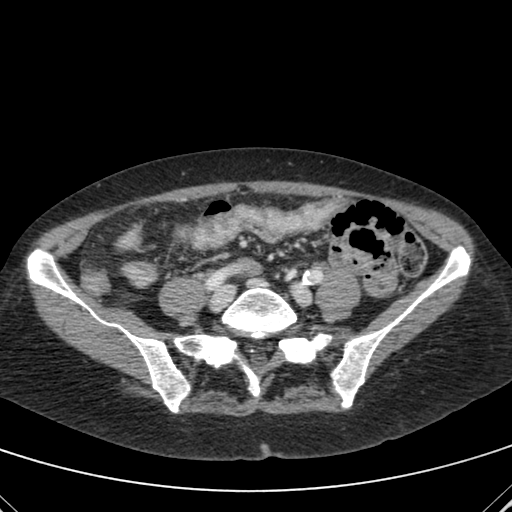 Computed tomography. 512x512 px. Liver.

<segmentation>
  <liver>(126, 231, 137, 245)</liver>
</segmentation>